Brain, Image width 240 mm
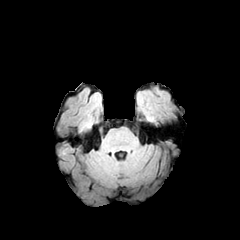
FLAIR MRI.
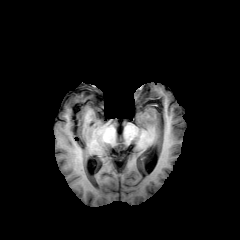
T1-weighted MR of the same slice.
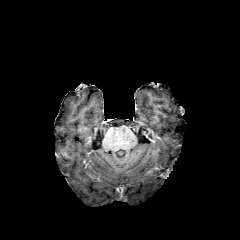
Post-contrast T1-weighted magnetic resonance of the same slice.
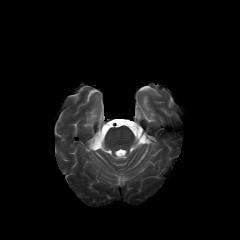
T2-weighted MR image of the same slice.
<segmentation>
  <edema>(144,111,153,121)</edema>
</segmentation>